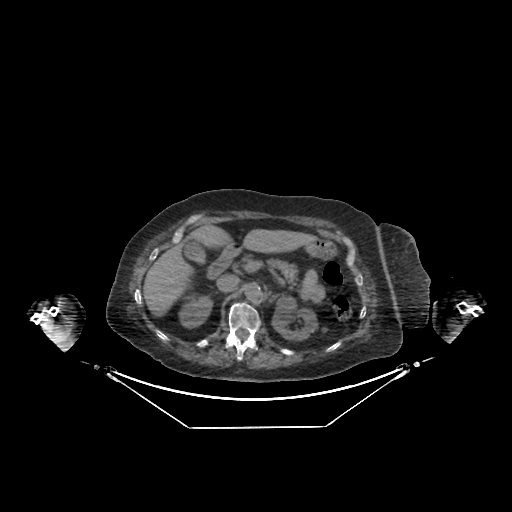 Liver, 512x512 px, CT slice

2 liver regions appear at 243,229,320,254; 142,224,236,317. 2 kidney regions are located at 272,295,318,340; 178,296,212,328.